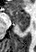

Magnetic resonance. The anterior hippocampus is located at bbox(7, 7, 29, 21). The posterior hippocampus lies within bbox(15, 21, 29, 33).